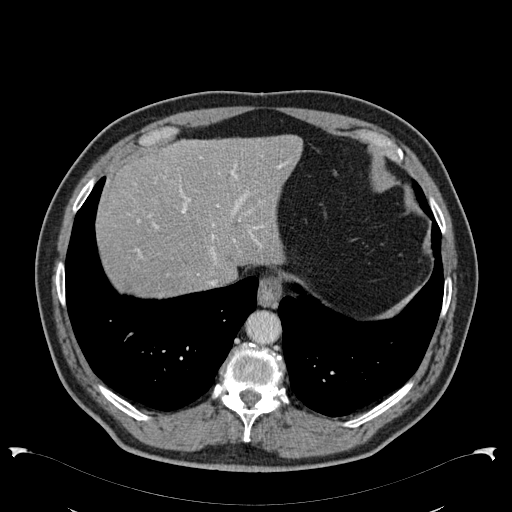 CT image
Liver: [97, 136, 302, 295].